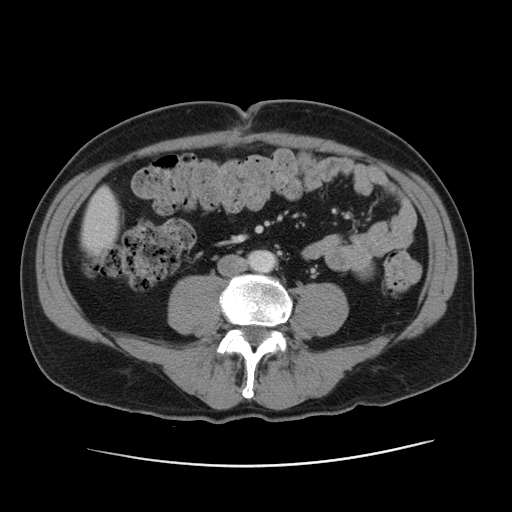
CT slice
{
  "liver": [
    "[83,189,119,247]"
  ]
}